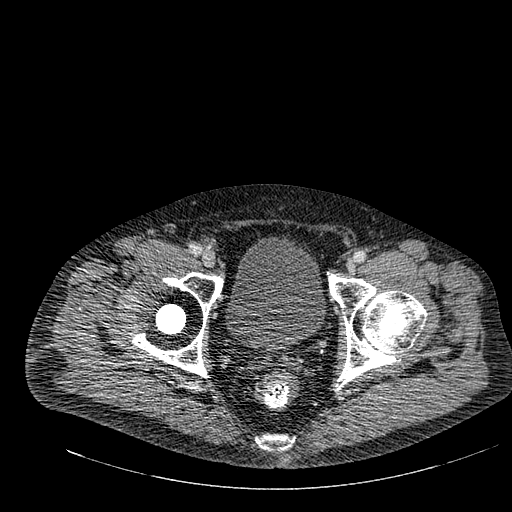 Lower abdomen, CT image

<segmentation>
  <urinary_bladder>bbox(225, 237, 325, 351)</urinary_bladder>
</segmentation>